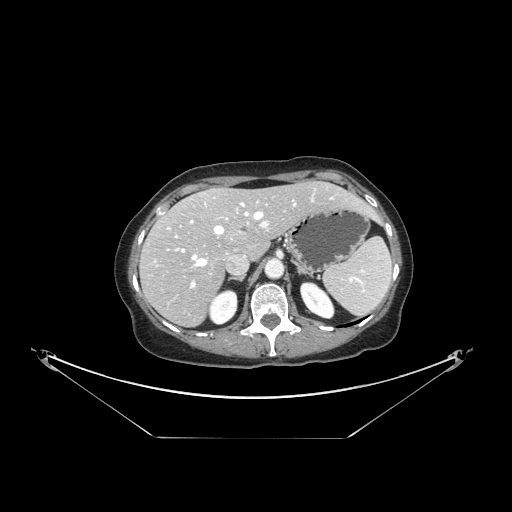

CT slice | Liver
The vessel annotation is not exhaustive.
4 hepatic vessel regions are bounded by (x1=262, y1=223, x2=266, y2=225), (x1=215, y1=226, x2=222, y2=233), (x1=192, y1=283, x2=194, y2=285), (x1=255, y1=212, x2=261, y2=218).